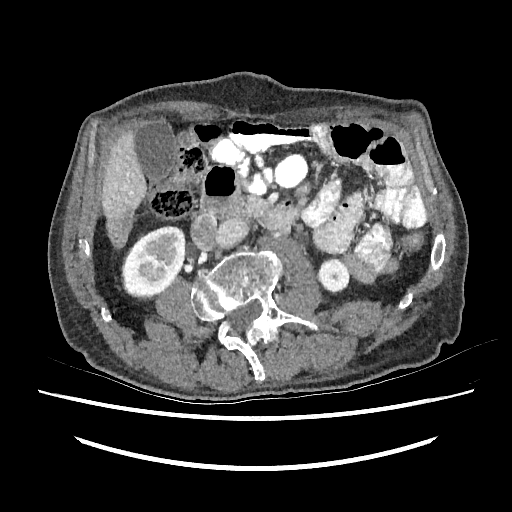 Image size 512x512. CT scan slice.
The liver appears at region(102, 131, 146, 247). 2 kidney regions are bounded by region(123, 227, 184, 295); region(319, 260, 348, 291). The hepatic lesion lies within region(112, 207, 131, 247).